Brain.
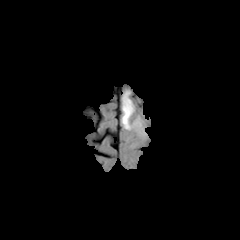
FLAIR MR image.
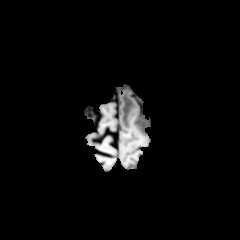
T1-weighted MR of the same slice.
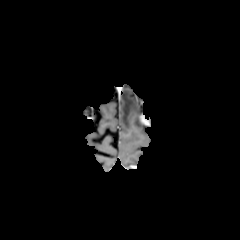
Post-contrast T1-weighted magnetic resonance.
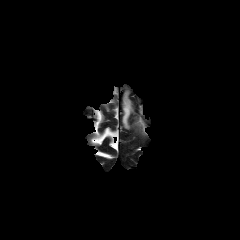
T2-weighted magnetic resonance.
edema:
  - bbox=[122, 91, 134, 130]